Field of view 240 mm wide, 1.00 mm slice spacing. Image size 240x240.
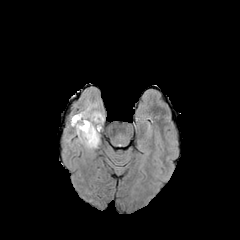
FLAIR MR.
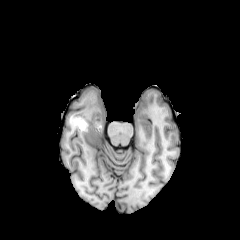
T1-weighted MR.
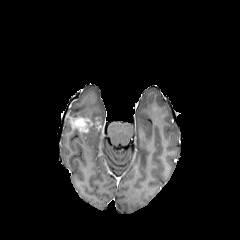
Post-contrast T1-weighted MR image of the same slice.
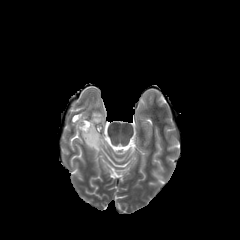
T2-weighted MR.
<segmentation>
  <enhancing_tumor>70:116:93:133</enhancing_tumor>
  <edema>68:98:104:153</edema>
</segmentation>